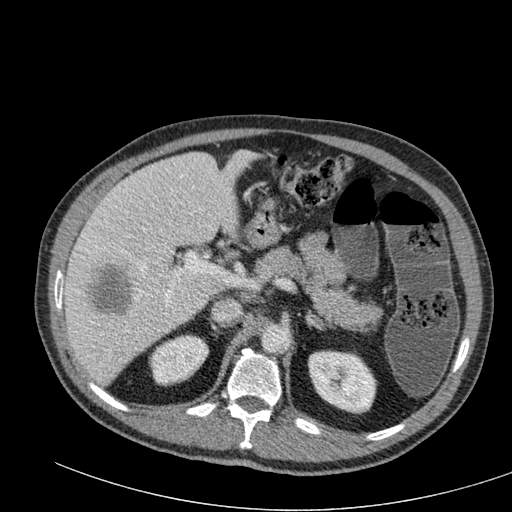 CT slice

• liver: rect(60, 151, 256, 385)
• kidney: rect(151, 336, 205, 383); rect(309, 352, 374, 411)
• hepatic lesion: rect(90, 264, 132, 315)